CT image 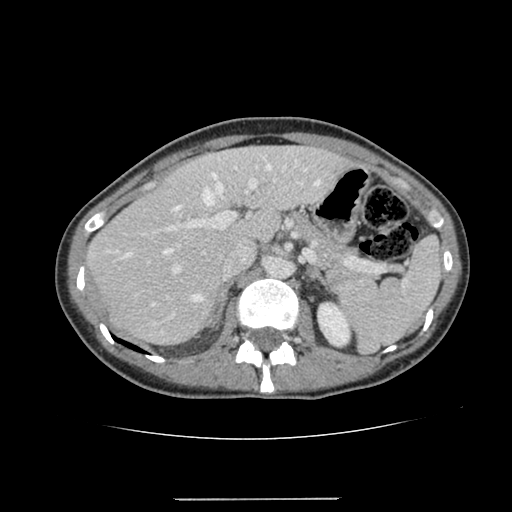 kidney: (318,303,349,345) | liver: (87,145,353,344)